240x240 px. Head.
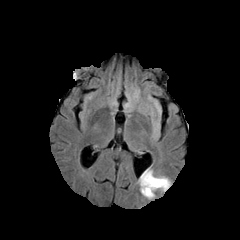
FLAIR MRI.
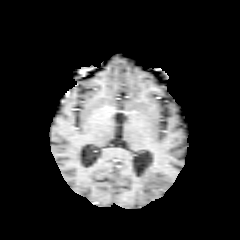
T1-weighted MR image.
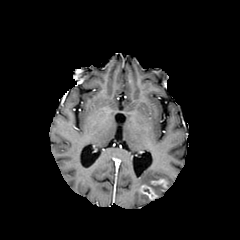
Post-contrast T1-weighted MR of the same slice.
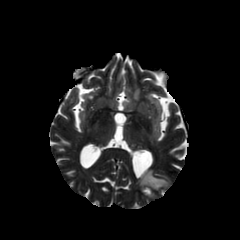
T2-weighted MRI of the same slice.
* enhancing tumor: region(150, 179, 167, 187); region(141, 185, 155, 198)
* edema: region(136, 165, 171, 199)